Chest | 512x512 | Slice 487 of 537 | Field of view 496x496 mm | CT scan slice

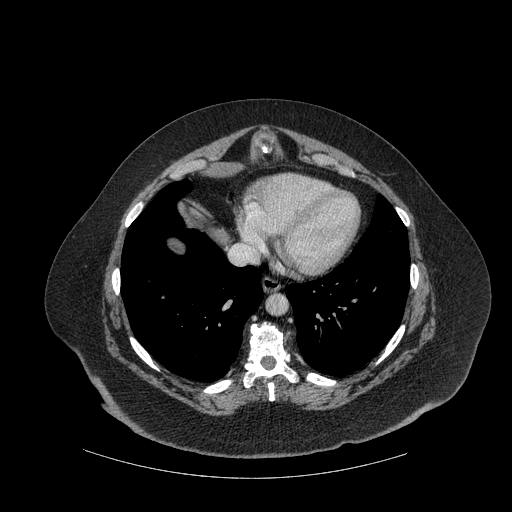

Lung — [121,179,263,381], [286,194,409,375].
Bone — [244,323,296,387], [268,382,274,400], [410,264,418,288], [396,207,409,225], [376,325,404,363], [307,373,335,385], [112,269,119,294], [130,337,158,370], [125,202,142,226], [204,380,230,393].